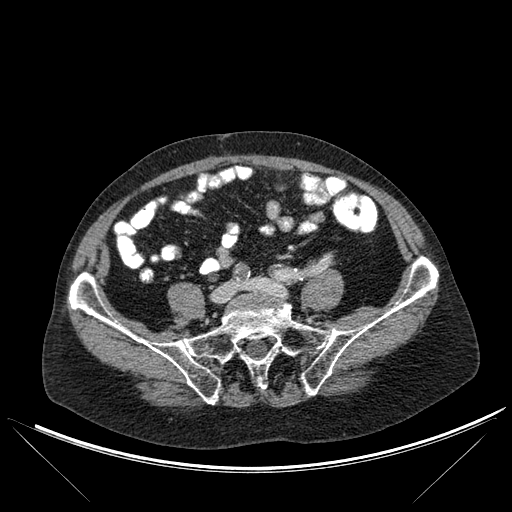
512x512 | CT slice

The bone is at [x1=69, y1=256, x2=438, y2=404].